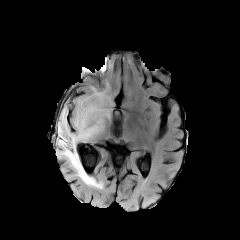
FLAIR MR image.
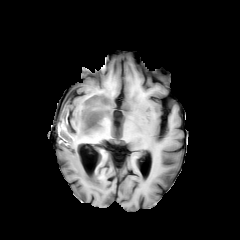
T1-weighted MRI of the same slice.
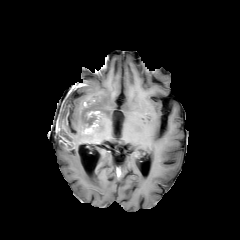
Same slice, post-contrast T1-weighted magnetic resonance.
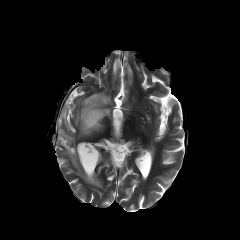
T2-weighted MR.
Brain
The edema lies within left=56, top=94, right=108, bottom=188. 2 enhancing tumor regions are located at left=84, top=120, right=97, bottom=133; left=87, top=111, right=101, bottom=118.